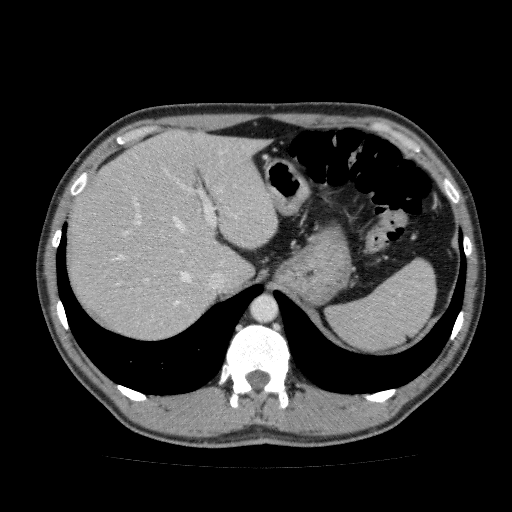 Computed tomography.

Liver at (69,129,277,342).